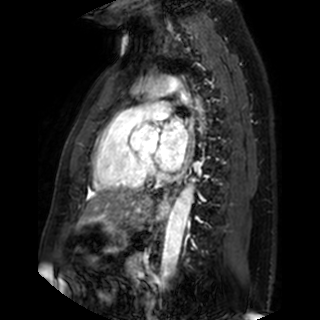 Heart | MR
Left atrium: bounding box region(155, 119, 187, 170).